240x240 px.
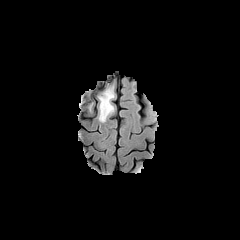
FLAIR MRI.
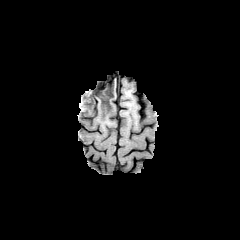
Same slice, T1-weighted MR.
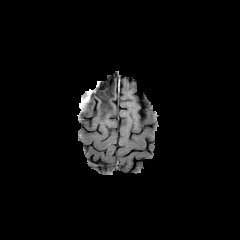
Post-contrast T1-weighted MR of the same slice.
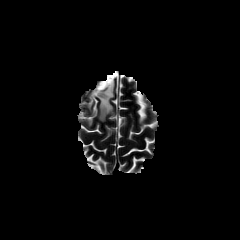
T2-weighted MR of the same slice.
- non-enhancing tumor core: {"x1": 94, "y1": 85, "x2": 113, "y2": 117}
- edema: {"x1": 80, "y1": 103, "x2": 91, "y2": 112}, {"x1": 83, "y1": 94, "x2": 111, "y2": 123}, {"x1": 106, "y1": 84, "x2": 115, "y2": 103}